Computed tomography, Slice 132 of 188
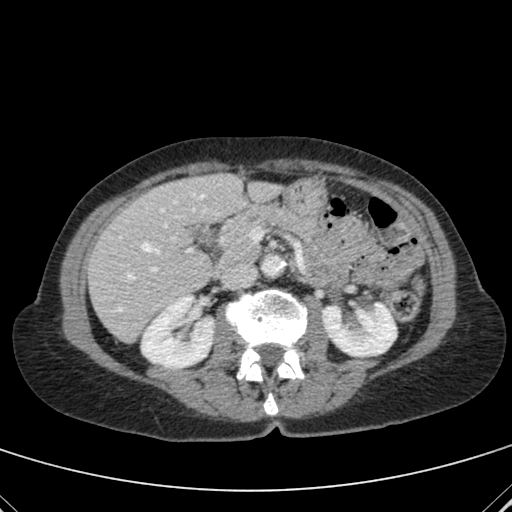

liver:
  - x1=88 y1=174 x2=279 y2=339
kidney:
  - x1=324 y1=303 x2=395 y2=355
  - x1=141 y1=296 x2=213 y2=367